FLAIR MR.
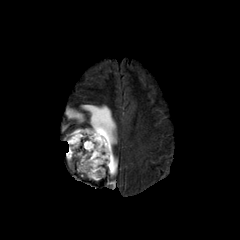
T1-weighted magnetic resonance.
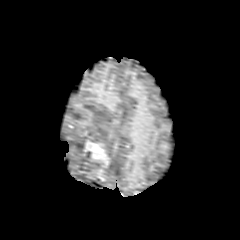
Post-contrast T1-weighted magnetic resonance.
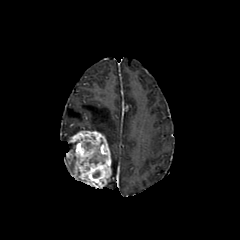
T2-weighted MR image.
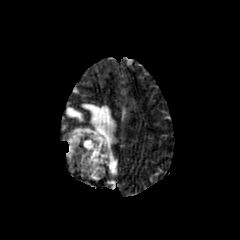
Image size 240x240
The enhancing tumor is bounded by bbox=[65, 127, 113, 187]. 3 edema regions appear at bbox=[66, 108, 83, 121]; bbox=[81, 104, 116, 147]; bbox=[113, 156, 117, 174].